CT scan slice, Field of view 373 mm wide, 0.80 mm slice spacing, Liver

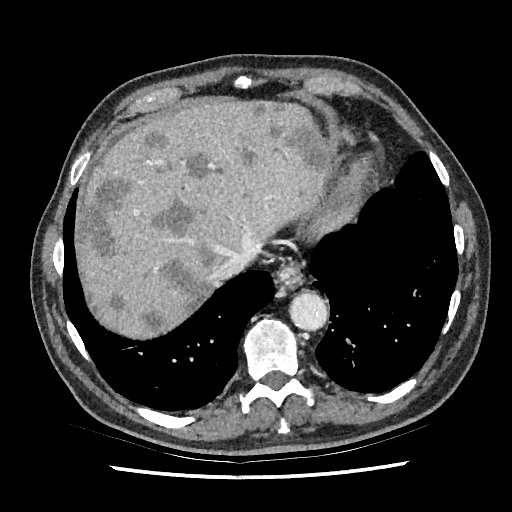
{"hepatic_lesion": [{"x1": 254, "y1": 104, "x2": 264, "y2": 115}, {"x1": 284, "y1": 120, "x2": 326, "y2": 169}, {"x1": 144, "y1": 131, "x2": 164, "y2": 148}, {"x1": 269, "y1": 126, "x2": 280, "y2": 138}, {"x1": 110, "y1": 295, "x2": 125, "y2": 310}, {"x1": 158, "y1": 259, "x2": 211, "y2": 313}, {"x1": 149, "y1": 199, "x2": 195, "y2": 236}, {"x1": 199, "y1": 245, "x2": 217, "y2": 267}, {"x1": 234, "y1": 139, "x2": 256, "y2": 167}, {"x1": 274, "y1": 104, "x2": 286, "y2": 113}, {"x1": 143, "y1": 308, "x2": 167, "y2": 333}, {"x1": 78, "y1": 172, "x2": 135, "y2": 257}, {"x1": 297, "y1": 189, "x2": 306, "y2": 197}, {"x1": 187, "y1": 151, "x2": 224, "y2": 178}], "liver": [{"x1": 75, "y1": 102, "x2": 329, "y2": 337}]}